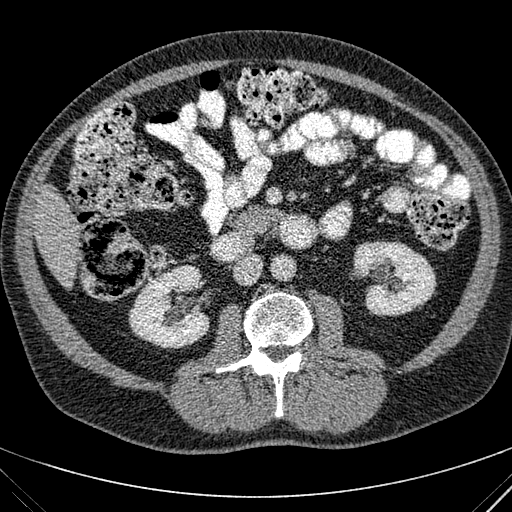

Abdomen; 512x512 px; CT slice
Liver: bounding box x1=35, y1=184, x2=78, y2=286.
Kidney: bounding box x1=354, y1=242, x2=435, y2=315; x1=129, y1=265, x2=209, y2=347.